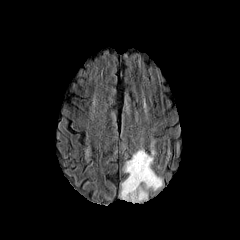
FLAIR MR image.
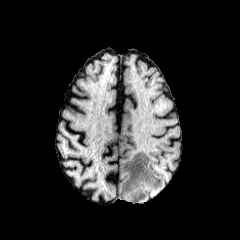
T1-weighted MRI.
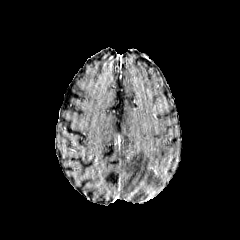
Same slice, post-contrast T1-weighted MRI.
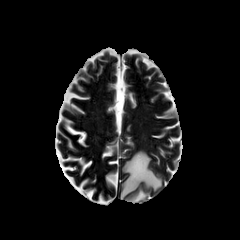
T2-weighted magnetic resonance.
Brain
edema:
  - region(118, 150, 161, 203)